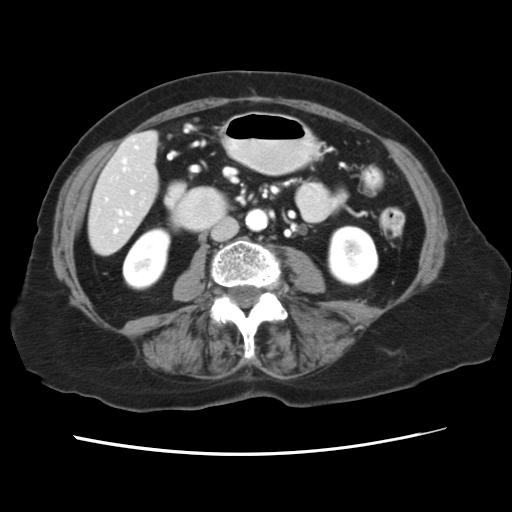

Liver. Computed tomography.

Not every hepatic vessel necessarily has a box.
{
  "hepatic_vessel": [
    "bbox(118, 210, 129, 215)",
    "bbox(131, 190, 134, 193)",
    "bbox(140, 203, 142, 205)",
    "bbox(114, 229, 117, 232)",
    "bbox(132, 138, 134, 141)",
    "bbox(135, 146, 137, 148)",
    "bbox(122, 159, 127, 170)",
    "bbox(119, 219, 121, 222)"
  ]
}